240x240 px, Field of view 240x240 mm
FLAIR magnetic resonance.
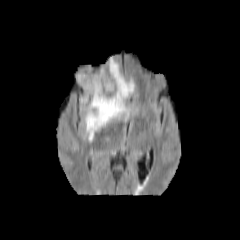
T1-weighted magnetic resonance.
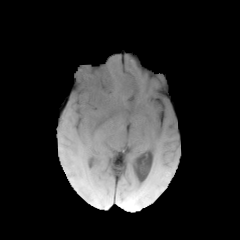
Post-contrast T1-weighted magnetic resonance.
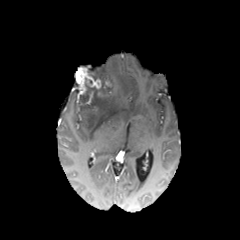
T2-weighted MRI.
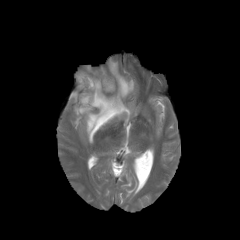
<segmentation>
  <enhancing_tumor>x1=75, y1=65, x2=100, y2=101</enhancing_tumor>
  <edema>x1=74, y1=56, x2=134, y2=142</edema>
  <non-enhancing_tumor_core>x1=75, y1=67, x2=115, y2=110</non-enhancing_tumor_core>
</segmentation>